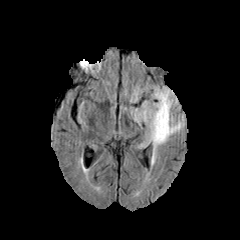
FLAIR magnetic resonance.
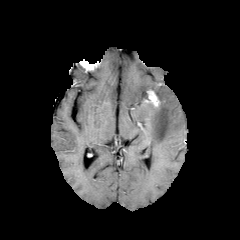
T1-weighted MR of the same slice.
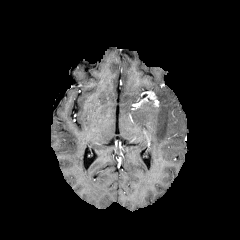
Post-contrast T1-weighted MR image of the same slice.
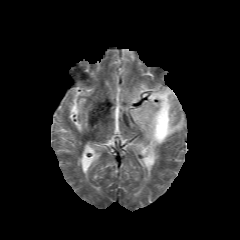
Same slice, T2-weighted MR.
240x240. Brain.
Findings:
* edema: [131,86,184,146]